512x512, CT image
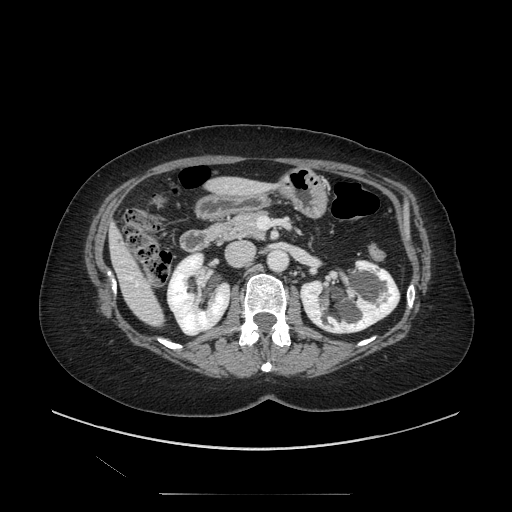 <segmentation>
  <pancreas>box=[216, 211, 265, 243]</pancreas>
</segmentation>